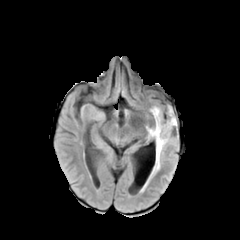
FLAIR MR image.
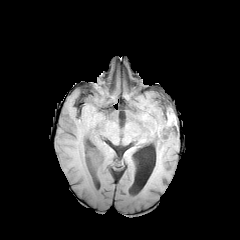
T1-weighted MR image.
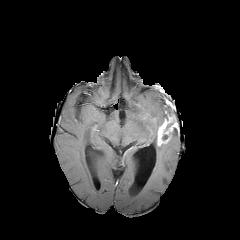
Post-contrast T1-weighted MRI.
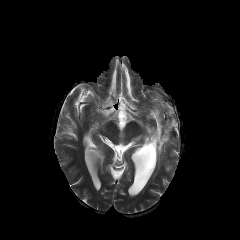
T2-weighted MR image.
Head.
Non-enhancing tumor core: bounding box (x1=164, y1=107, x2=172, y2=121).
Enhancing tumor: bounding box (x1=156, y1=117, x2=177, y2=145).
Edema: bounding box (x1=146, y1=104, x2=178, y2=173).